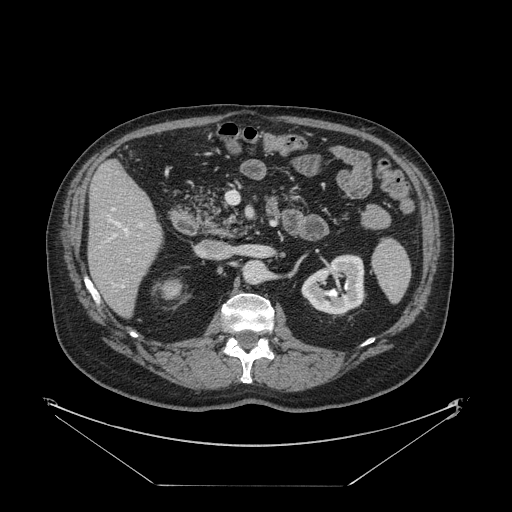 CT image, Liver
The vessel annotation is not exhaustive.
3 hepatic vessel regions are bounded by bbox=[138, 223, 141, 225]; bbox=[127, 259, 128, 260]; bbox=[111, 208, 113, 209].